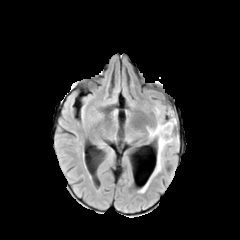
FLAIR MR image.
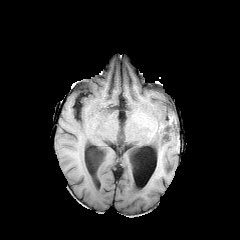
T1-weighted MRI of the same slice.
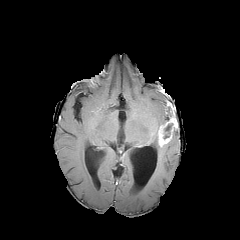
Same slice, post-contrast T1-weighted magnetic resonance.
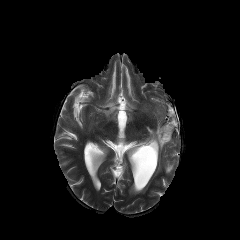
T2-weighted MR.
Brain
<segmentation>
  <enhancing_tumor><bbox>166, 118, 177, 127</bbox>, <bbox>157, 128, 171, 145</bbox></enhancing_tumor>
  <non-enhancing_tumor_core><bbox>164, 123, 172, 137</bbox></non-enhancing_tumor_core>
  <edema><bbox>139, 137, 173, 193</bbox>, <bbox>147, 107, 172, 144</bbox>, <bbox>155, 106, 161, 117</bbox></edema>
</segmentation>